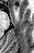

Hippocampus | MRI slice

Segmented structures:
- anterior hippocampus: left=15, top=6, right=17, bottom=8